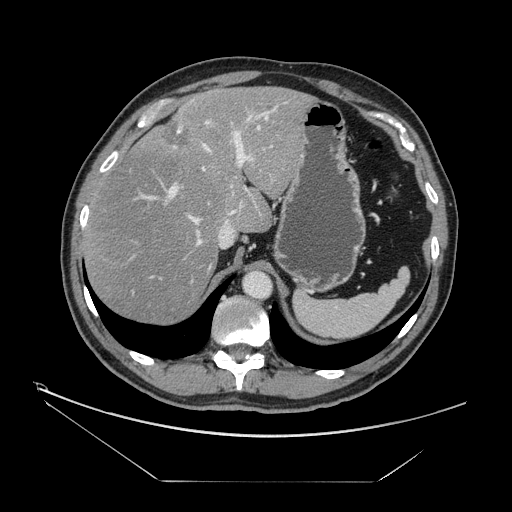

512x512; CT image

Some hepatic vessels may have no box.
Hepatic vessel: (169, 186, 177, 197), (258, 111, 269, 119), (191, 217, 198, 222), (248, 116, 253, 120), (205, 121, 209, 123), (232, 131, 253, 165), (197, 232, 199, 234), (202, 167, 204, 169), (257, 126, 259, 129), (203, 144, 209, 151), (197, 240, 201, 243).
Liver tumor: (161, 122, 190, 148).